Image width 240 mm; Head
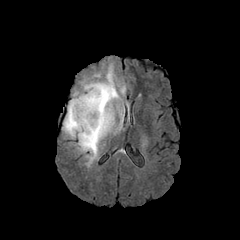
FLAIR MR image.
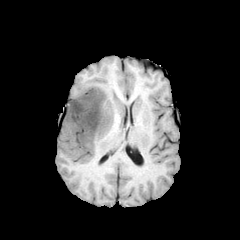
T1-weighted MR image.
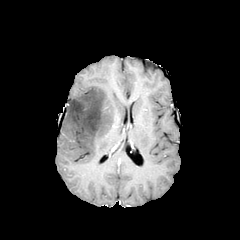
Post-contrast T1-weighted MRI.
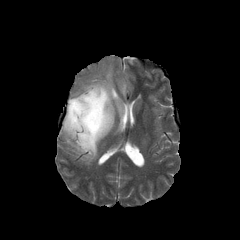
T2-weighted MR image.
The edema is located at 62,65,125,164. The non-enhancing tumor core lies within 68,89,106,138.